Slice 408/771. CT scan slice. Image width 400 mm. 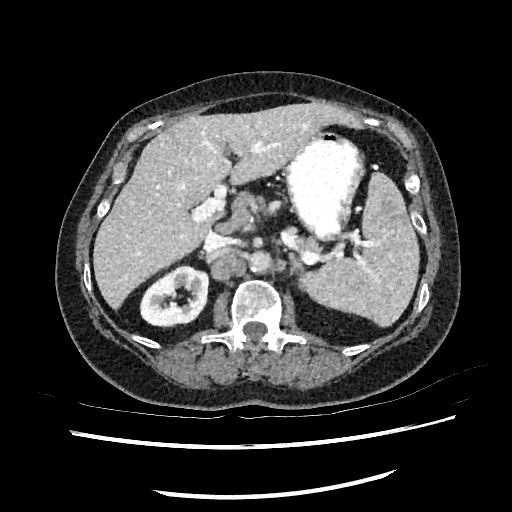

The liver lies within (94,103,363,307). The kidney is located at (141,267,207,325).